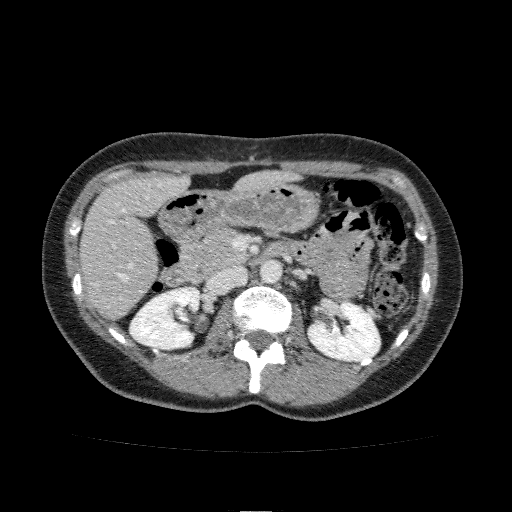
Computed tomography | 512x512 px
2 liver regions appear at l=233, t=170, r=300, b=192; l=80, t=174, r=189, b=319. 2 kidney regions are bounded by l=130, t=287, r=199, b=348; l=308, t=303, r=379, b=361.